FLAIR MR image.
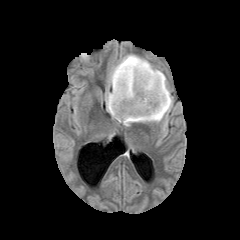
T1-weighted magnetic resonance.
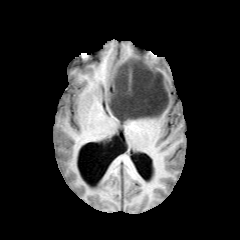
Post-contrast T1-weighted MR image.
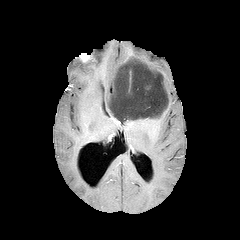
T2-weighted MRI.
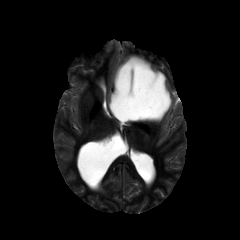
240x240 px
<segmentation>
  <edema>(left=102, top=52, right=173, bottom=127)</edema>
  <non-enhancing_tumor_core>(left=109, top=58, right=169, bottom=122)</non-enhancing_tumor_core>
</segmentation>